240x240, Field of view 240x240 mm, Slice 84 of 155
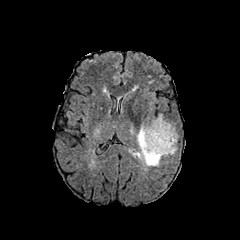
FLAIR magnetic resonance.
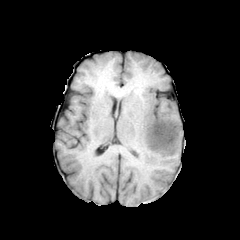
T1-weighted MRI.
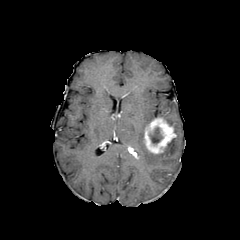
Post-contrast T1-weighted MRI.
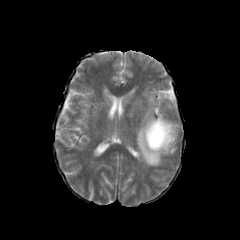
T2-weighted MR image of the same slice.
Non-enhancing tumor core — bbox=[152, 128, 159, 143].
Enhancing tumor — bbox=[143, 116, 177, 154].
Edema — bbox=[134, 117, 178, 166].